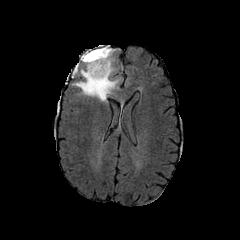
FLAIR MRI.
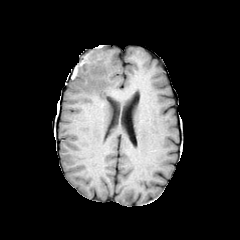
T1-weighted MRI.
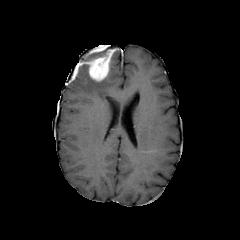
Post-contrast T1-weighted MR image.
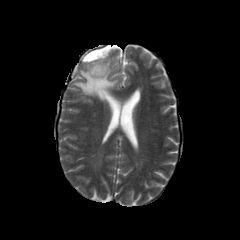
T2-weighted magnetic resonance of the same slice.
Head
edema:
  - <box>72,66,119,102</box>
enhancing_tumor:
  - <box>84,45,107,58</box>
  - <box>75,49,116,81</box>
non-enhancing_tumor_core:
  - <box>80,45,113,61</box>
  - <box>110,49,119,71</box>
  - <box>86,73,106,89</box>